Slice 330 of 455 | 512x512 | Abdomen | Computed tomography
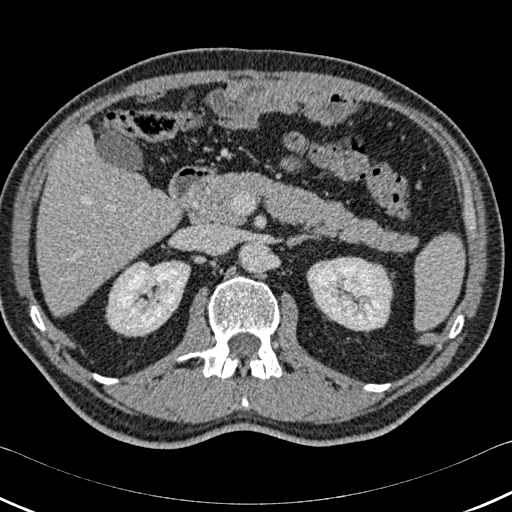 Kidney: bounding box box(107, 261, 189, 335); box(308, 258, 391, 329).
Liver: bounding box box(37, 126, 180, 313).
Bone: bounding box box(364, 384, 389, 391); box(242, 396, 248, 406); box(177, 277, 281, 379); box(93, 374, 117, 384); box(31, 306, 44, 330); box(450, 316, 462, 337).